FLAIR magnetic resonance.
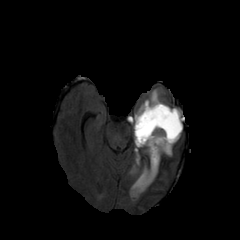
T1-weighted magnetic resonance.
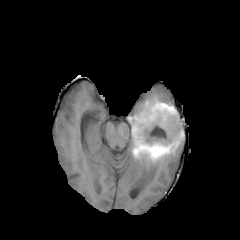
Post-contrast T1-weighted magnetic resonance.
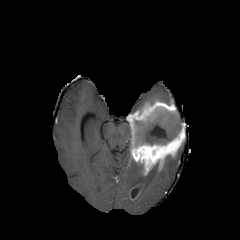
T2-weighted magnetic resonance.
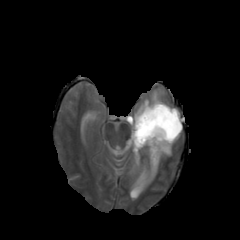
Brain
<segmentation>
  <edema>region(137, 90, 163, 109); region(130, 162, 158, 193)</edema>
  <non-enhancing_tumor_core>region(150, 160, 163, 171); region(134, 113, 181, 145)</non-enhancing_tumor_core>
  <enhancing_tumor>region(127, 100, 183, 175)</enhancing_tumor>
</segmentation>